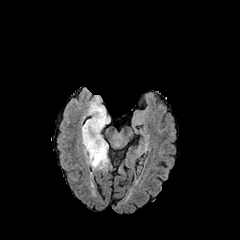
FLAIR MRI.
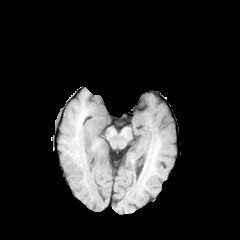
Same slice, T1-weighted MRI.
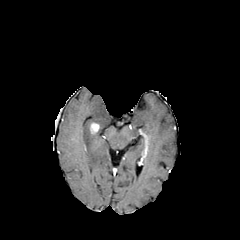
Post-contrast T1-weighted MR image of the same slice.
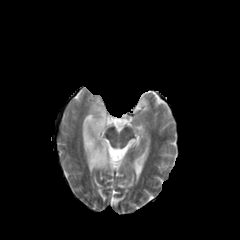
Same slice, T2-weighted MRI.
Head
Edema = bbox=[81, 96, 111, 171].
Enhancing tumor = bbox=[90, 122, 99, 133].